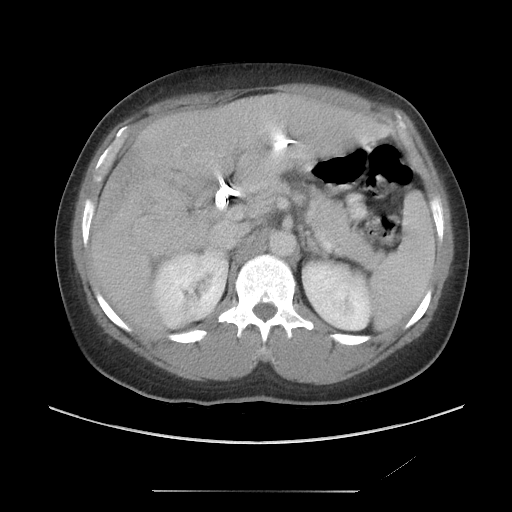 CT slice | 512x512

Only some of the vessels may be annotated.
Segmented structures:
- liver tumor: 93,149,151,235
- hepatic vessel: 183,144,185,145